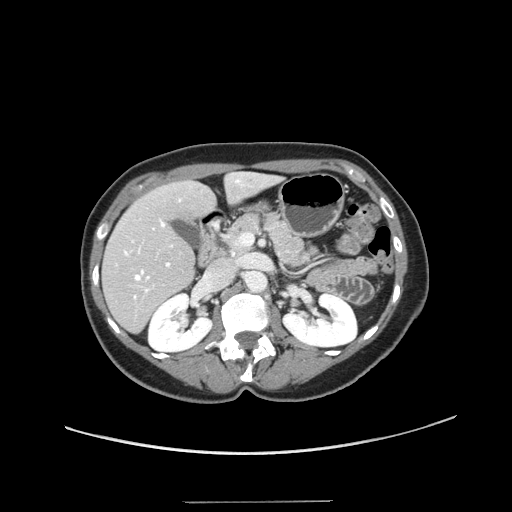 Abdomen; CT
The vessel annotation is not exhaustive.
Hepatic vessel: [x1=161, y1=222, x2=164, y2=225], [x1=167, y1=263, x2=169, y2=265], [x1=145, y1=289, x2=148, y2=291], [x1=125, y1=251, x2=128, y2=254], [x1=136, y1=270, x2=143, y2=279], [x1=179, y1=199, x2=180, y2=200], [x1=134, y1=296, x2=136, y2=299].